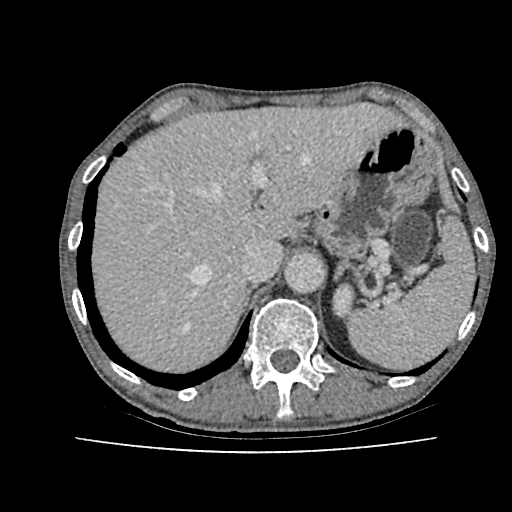 Abdomen; Computed tomography
<segmentation>
  <liver>(90,104,405,372)</liver>
  <kidney>(336,289,350,311)</kidney>
</segmentation>